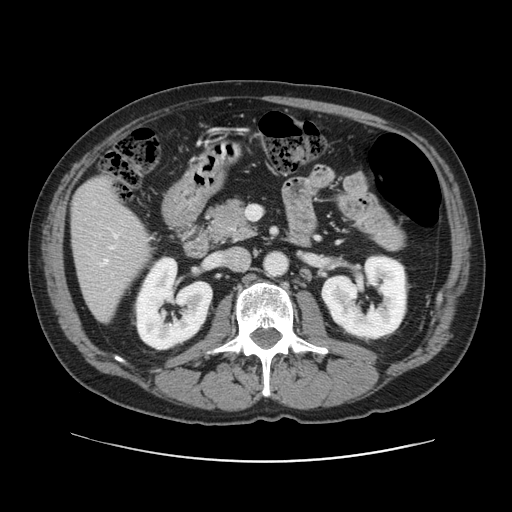 Abdomen | CT slice
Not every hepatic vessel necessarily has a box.
Annotated regions:
• hepatic vessel: x1=100 y1=259 x2=107 y2=265, x1=109 y1=246 x2=113 y2=248, x1=113 y1=234 x2=117 y2=237